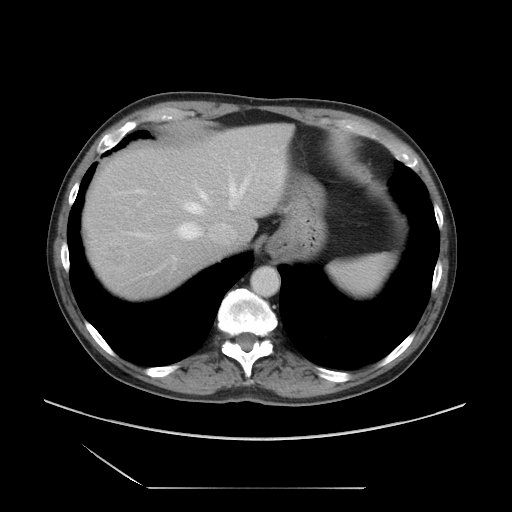

Abdomen; CT slice

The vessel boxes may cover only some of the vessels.
{"hepatic_vessel": [{"x1": 178, "y1": 222, "x2": 201, "y2": 238}, {"x1": 252, "y1": 165, "x2": 255, "y2": 168}, {"x1": 184, "y1": 202, "x2": 203, "y2": 213}, {"x1": 210, "y1": 225, "x2": 236, "y2": 240}, {"x1": 193, "y1": 181, "x2": 196, "y2": 186}, {"x1": 210, "y1": 203, "x2": 211, "y2": 204}, {"x1": 160, "y1": 265, "x2": 164, "y2": 268}, {"x1": 248, "y1": 172, "x2": 249, "y2": 173}, {"x1": 127, "y1": 231, "x2": 153, "y2": 239}, {"x1": 172, "y1": 256, "x2": 174, "y2": 259}, {"x1": 113, "y1": 189, "x2": 145, "y2": 194}, {"x1": 199, "y1": 190, "x2": 207, "y2": 200}, {"x1": 229, "y1": 177, "x2": 249, "y2": 209}], "liver_tumor": [{"x1": 97, "y1": 242, "x2": 129, "y2": 273}]}